Head
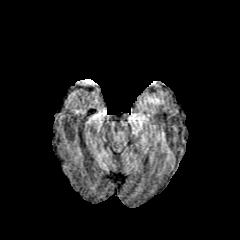
FLAIR magnetic resonance.
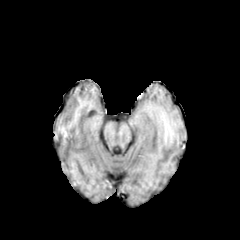
Same slice, T1-weighted magnetic resonance.
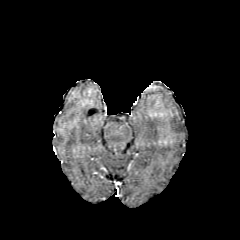
Post-contrast T1-weighted MR.
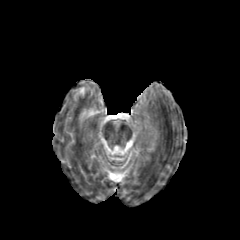
T2-weighted MRI.
Edema — box(143, 94, 155, 103).